FLAIR MR image.
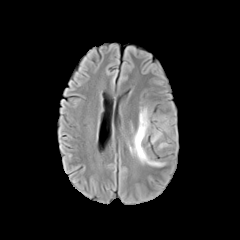
T1-weighted MR image.
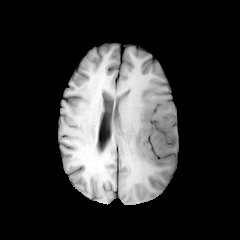
Post-contrast T1-weighted MR.
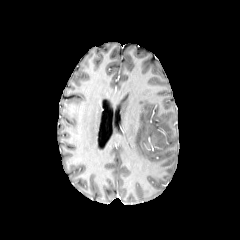
T2-weighted MR image.
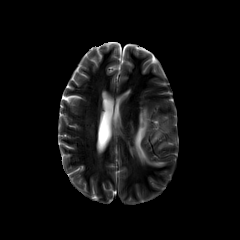
Head
Edema: (127, 105, 176, 166).